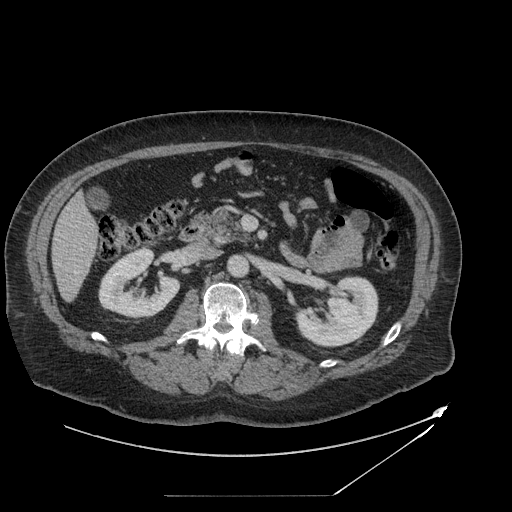
CT slice
The pancreas is bounded by <box>194,207,249,247</box>. The pancreatic tumor lies within <box>214,237,226,242</box>.